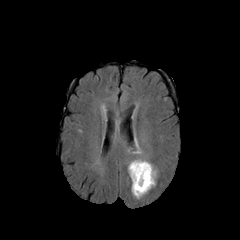
FLAIR MRI.
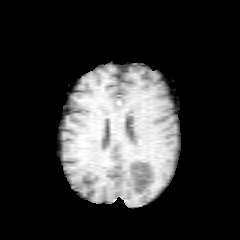
T1-weighted magnetic resonance.
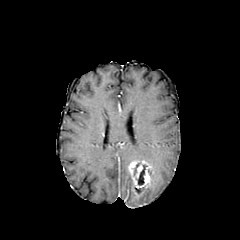
Post-contrast T1-weighted MR of the same slice.
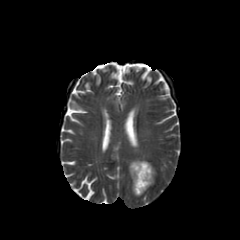
T2-weighted MR image.
Brain
Edema: x1=128, y1=159, x2=156, y2=198; x1=133, y1=133, x2=141, y2=153.
Enhancing tumor: x1=128, y1=161, x2=151, y2=189.
Non-enhancing tumor core: x1=138, y1=165, x2=145, y2=185.